Cardiac; 320x320; Slice index 82; Magnetic resonance 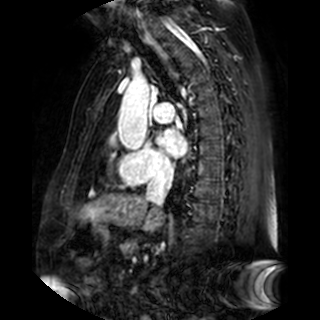

The left atrium is at 156 129 187 157.